Magnetic resonance. Heart. Slice 26/100.
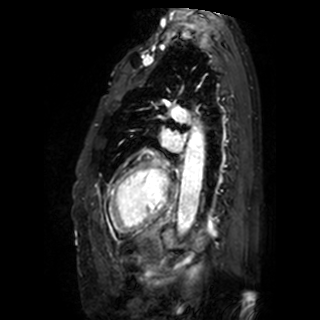
Annotated regions:
* left atrium: left=161, top=131, right=182, bottom=150